Field of view 240 mm wide, 1.00 mm slice spacing; Head; Slice 108/155
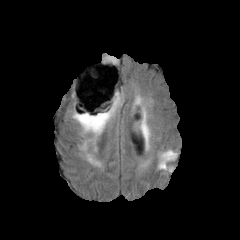
FLAIR MR.
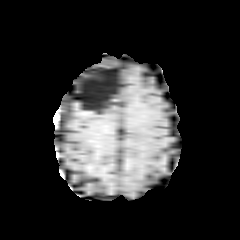
T1-weighted MR image.
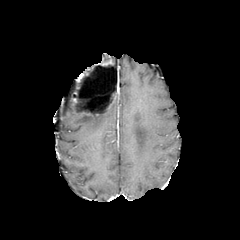
Post-contrast T1-weighted MRI.
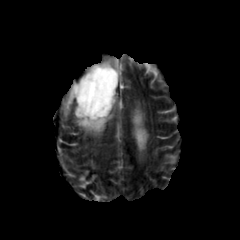
Same slice, T2-weighted MR image.
4 edema regions are located at 133,95,149,144; 72,104,121,138; 158,150,173,169; 118,89,123,105. The non-enhancing tumor core is located at 83,88,121,117.